240x240 | Field of view 240 mm wide, 1.00 mm slice spacing
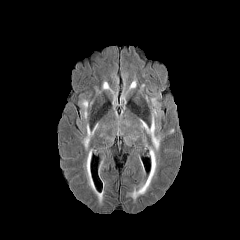
FLAIR MR image.
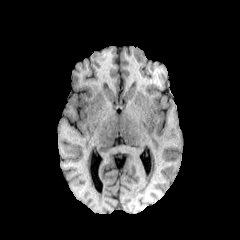
T1-weighted MRI.
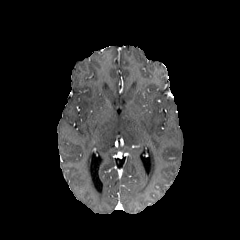
Same slice, post-contrast T1-weighted magnetic resonance.
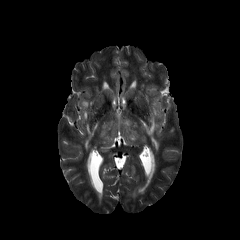
T2-weighted MR.
6 edema regions are located at (x1=85, y1=150, x2=103, y2=202), (x1=131, y1=149, x2=156, y2=200), (x1=82, y1=100, x2=88, y2=118), (x1=83, y1=124, x2=98, y2=149), (x1=103, y1=81, x2=113, y2=93), (x1=140, y1=111, x2=159, y2=150).